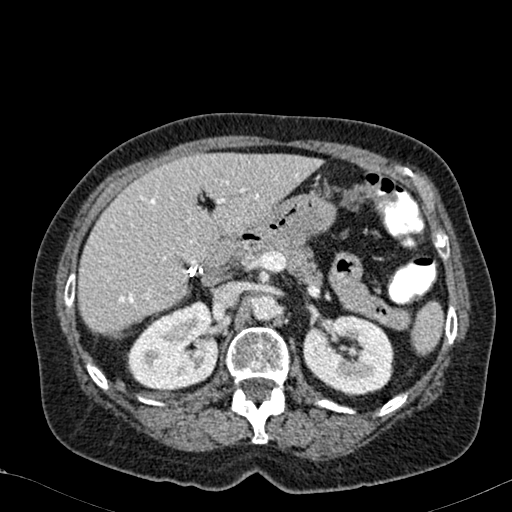
Image size 512x512 | Liver | CT image
<segmentation>
  <kidney>box=[129, 302, 217, 389]; box=[304, 316, 392, 393]</kidney>
  <liver>box=[78, 153, 321, 333]</liver>
</segmentation>